CT. 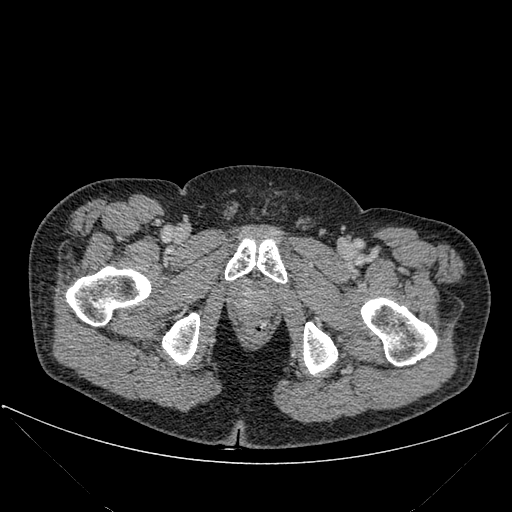 Bone — l=162, t=313, r=199, b=364; l=225, t=239, r=286, b=282; l=303, t=322, r=337, b=374; l=66, t=266, r=151, b=325; l=361, t=298, r=437, b=365.